Field of view 240x240 mm. Slice 43/155.
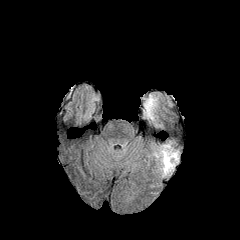
FLAIR MR image.
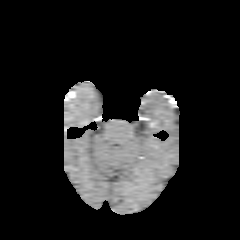
Same slice, T1-weighted MR image.
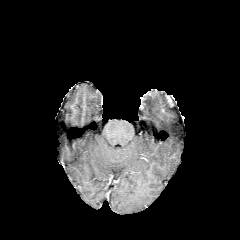
Post-contrast T1-weighted MR.
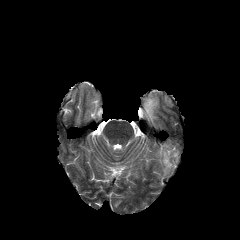
T2-weighted MR image of the same slice.
edema:
  - box=[151, 140, 180, 178]
  - box=[143, 92, 162, 126]